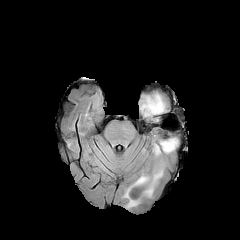
FLAIR magnetic resonance.
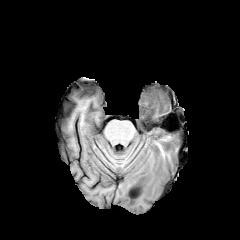
T1-weighted magnetic resonance of the same slice.
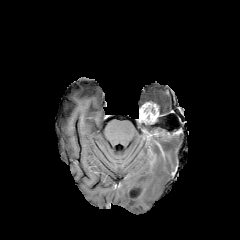
Same slice, post-contrast T1-weighted magnetic resonance.
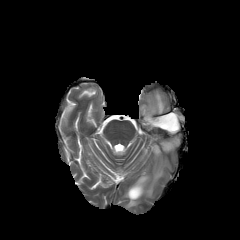
Same slice, T2-weighted MR image.
Segmented structures:
* edema: bbox(139, 94, 165, 122); bbox(123, 138, 178, 207)
* enhancing tumor: bbox(144, 104, 157, 119)